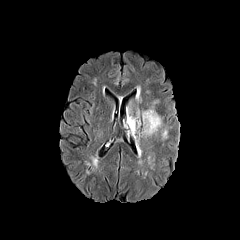
FLAIR magnetic resonance.
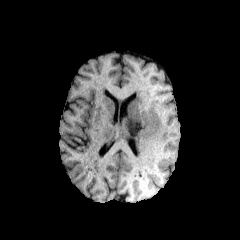
Same slice, T1-weighted MRI.
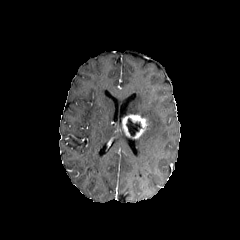
Post-contrast T1-weighted MR.
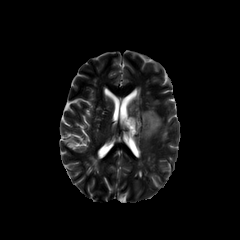
T2-weighted MR image.
240x240 px.
The enhancing tumor is bounded by bbox(122, 114, 149, 139). The non-enhancing tumor core is bounded by bbox(126, 118, 141, 135). The edema appears at bbox(142, 112, 160, 137).